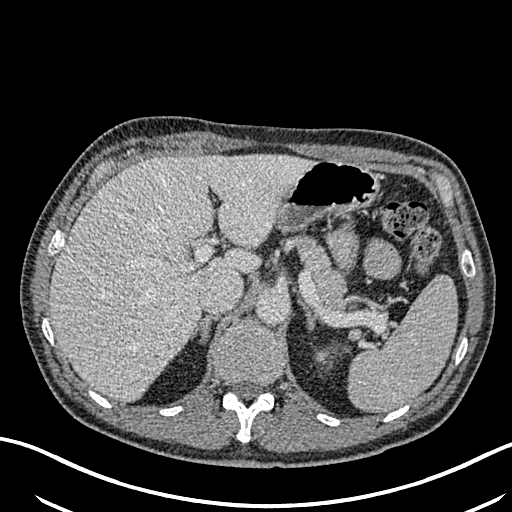
CT scan slice; Liver
Liver = (x1=49, y1=155, x2=314, y2=401).